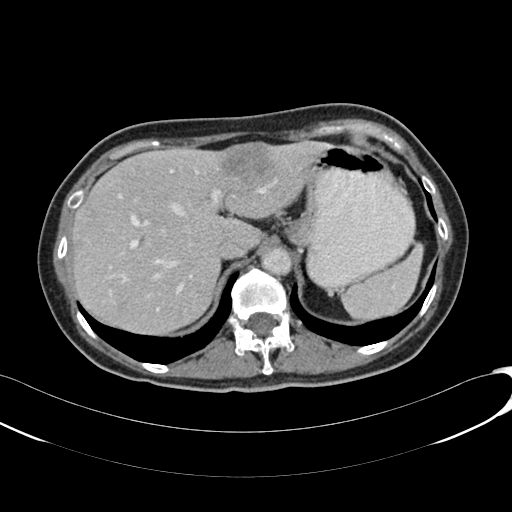
512x512. CT.
Annotated regions:
* liver: 72:141:329:332
* hepatic lesion: 87:210:95:216, 221:144:278:189